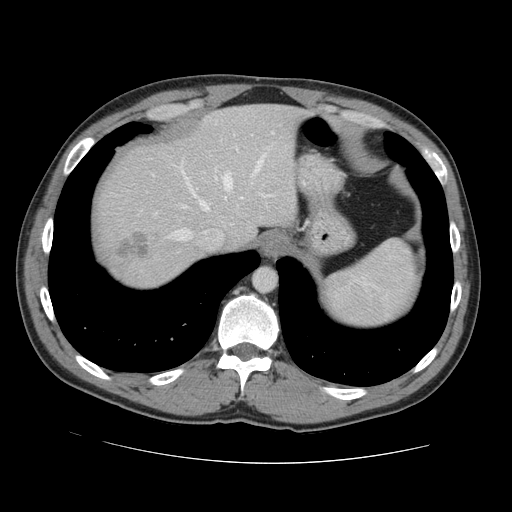 Computed tomography, Liver
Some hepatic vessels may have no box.
The liver tumor appears at {"x1": 115, "y1": 232, "x2": 151, "y2": 258}. The top 15 hepatic vessel regions (of 18) appear at {"x1": 262, "y1": 153, "x2": 265, "y2": 157}, {"x1": 250, "y1": 158, "x2": 261, "y2": 176}, {"x1": 236, "y1": 205, "x2": 237, "y2": 208}, {"x1": 153, "y1": 213, "x2": 156, "y2": 215}, {"x1": 179, "y1": 204, "x2": 186, "y2": 208}, {"x1": 240, "y1": 197, "x2": 242, "y2": 199}, {"x1": 233, "y1": 147, "x2": 237, "y2": 149}, {"x1": 220, "y1": 172, "x2": 231, "y2": 191}, {"x1": 173, "y1": 158, "x2": 209, "y2": 210}, {"x1": 266, "y1": 146, "x2": 270, "y2": 151}, {"x1": 215, "y1": 121, "x2": 216, "y2": 124}, {"x1": 168, "y1": 229, "x2": 191, "y2": 240}, {"x1": 259, "y1": 193, "x2": 271, "y2": 197}, {"x1": 215, "y1": 168, "x2": 217, "y2": 171}, {"x1": 214, "y1": 176, "x2": 217, "y2": 182}.